240x240
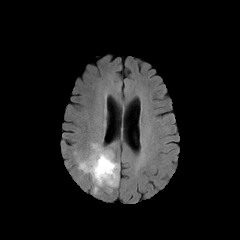
FLAIR MR image.
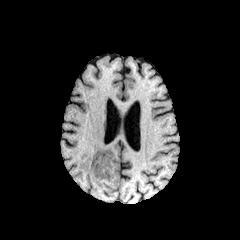
T1-weighted MR.
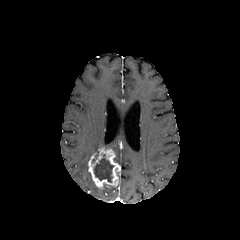
Post-contrast T1-weighted MR of the same slice.
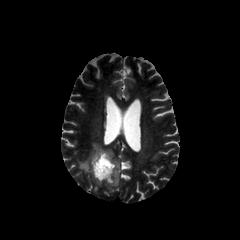
T2-weighted MR image.
Non-enhancing tumor core — 93 156 114 183.
Enhancing tumor — 88 145 120 188.
Edema — 76 143 99 174.